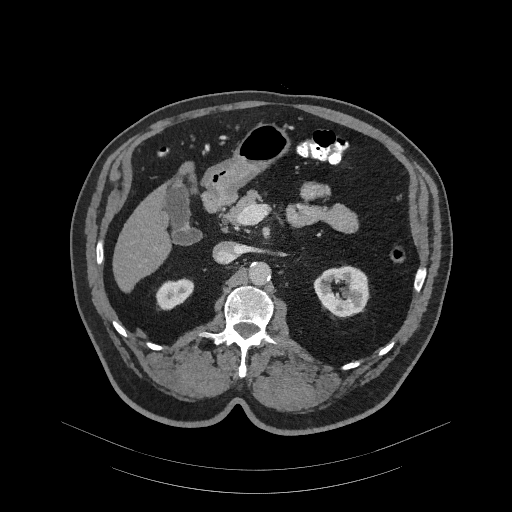

CT scan slice.

* pancreas: left=227, top=190, right=261, bottom=224